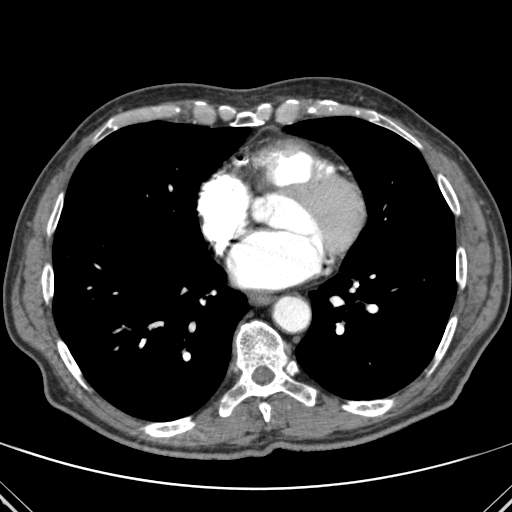 Computed tomography | Thorax | Image size 512x512

Lung at box(52, 121, 249, 421); box(284, 116, 456, 399).
Bone at box(366, 111, 421, 147); box(41, 264, 53, 301); box(47, 193, 62, 234); box(342, 399, 393, 416); box(231, 111, 264, 126); box(143, 417, 194, 437); box(219, 321, 316, 421); box(438, 174, 459, 214); box(57, 340, 86, 387); box(97, 119, 117, 135); box(456, 247, 466, 287); box(435, 316, 456, 363); box(320, 100, 338, 109).